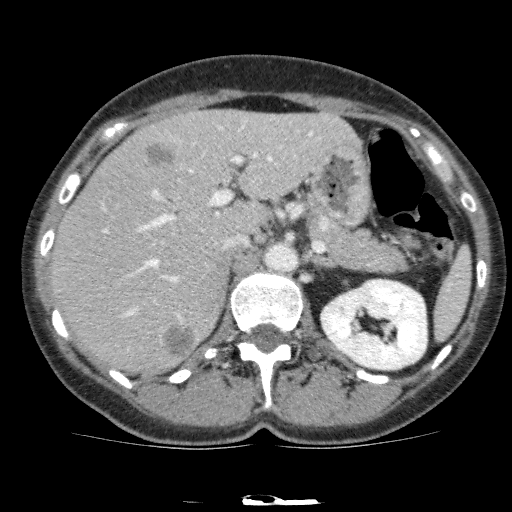
CT slice, Abdomen
The liver is at [x1=49, y1=109, x2=362, y2=373]. 2 hepatic lesion regions appear at [x1=162, y1=322, x2=197, y2=360], [x1=142, y1=140, x2=179, y2=170]. The kidney lies within [x1=321, y1=279, x2=426, y2=369].